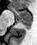

MR image; Medial temporal lobe

Posterior hippocampus: [19,20,31,28].
Anterior hippocampus: [11,6,31,19].